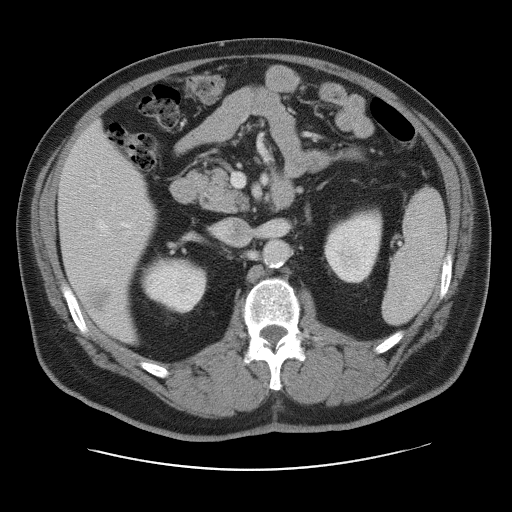
CT scan slice

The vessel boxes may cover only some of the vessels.
* liver tumor: [82,282,113,311]
* hepatic vessel: [89,184,97,187], [232,174,243,186], [97,221,107,231], [120,223,132,227]